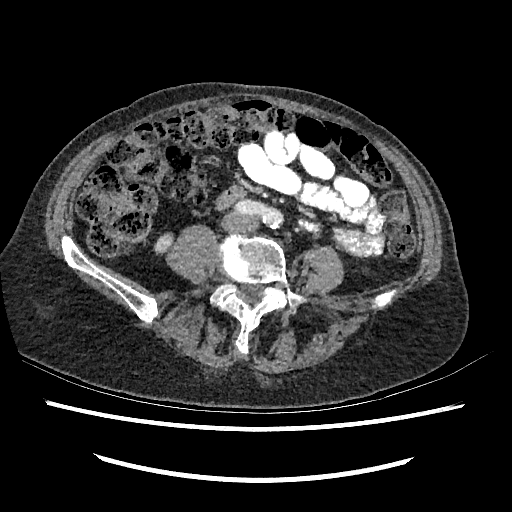
CT scan slice
The kidney is at x1=155 y1=234 x2=172 y2=253.